FLAIR MRI.
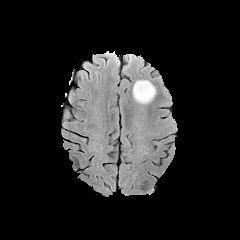
T1-weighted MR.
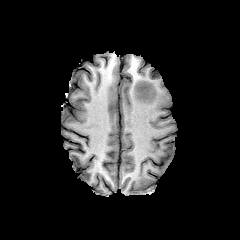
Post-contrast T1-weighted MR.
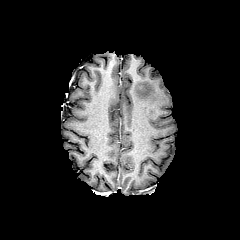
T2-weighted MR.
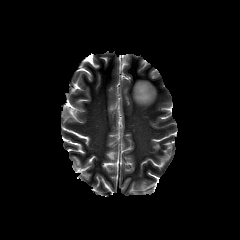
The edema lies within box(132, 79, 156, 103).